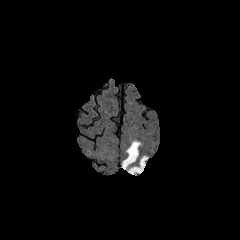
FLAIR MR.
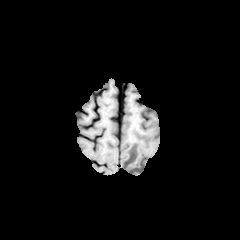
Same slice, T1-weighted MR.
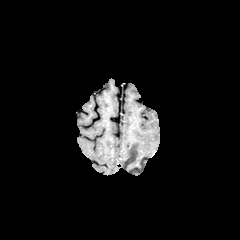
Same slice, post-contrast T1-weighted MR image.
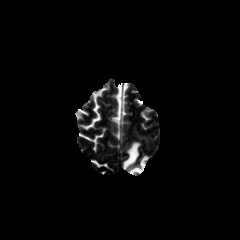
T2-weighted magnetic resonance.
2 edema regions are bounded by 122,141,140,169; 128,155,148,174.